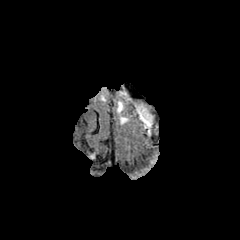
FLAIR MRI.
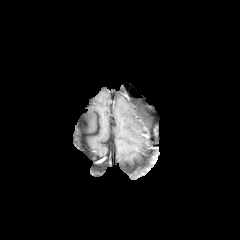
T1-weighted MR.
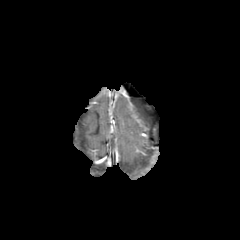
Post-contrast T1-weighted MR image.
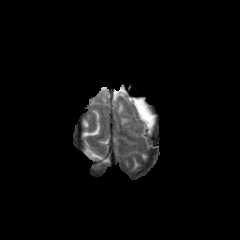
Same slice, T2-weighted MR.
Head, 240x240
edema:
  - [98, 88, 108, 101]
  - [116, 90, 131, 125]
  - [134, 102, 152, 131]